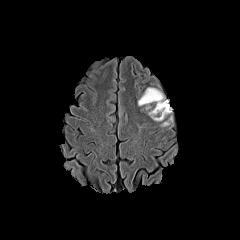
FLAIR MR.
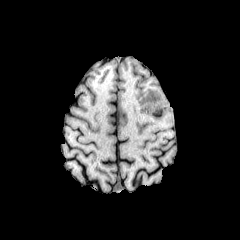
T1-weighted MR.
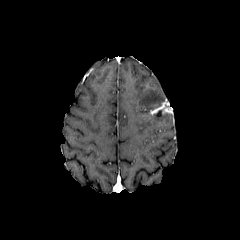
Same slice, post-contrast T1-weighted MR.
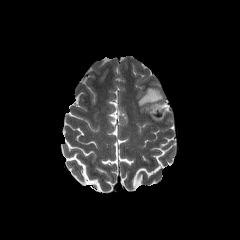
T2-weighted MR image.
Edema at <bbox>138, 88, 164, 106</bbox>.
Enhancing tumor at <bbox>148, 101, 171, 116</bbox>.